Brain, Image width 240 mm
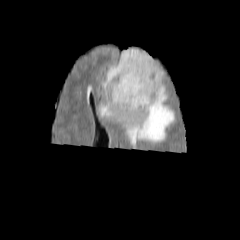
FLAIR magnetic resonance.
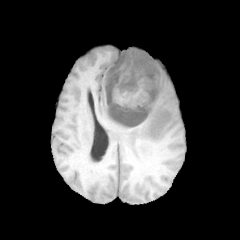
T1-weighted magnetic resonance of the same slice.
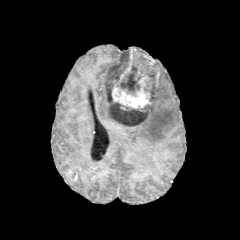
Post-contrast T1-weighted MRI.
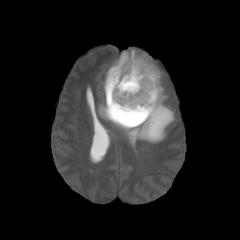
Same slice, T2-weighted MR image.
Non-enhancing tumor core at <box>104,49,160,127</box>.
Enhancing tumor at <box>111,69,151,108</box>, <box>119,61,132,81</box>.
Edema at <box>106,73,120,78</box>, <box>98,77,175,151</box>, <box>135,48,150,57</box>.